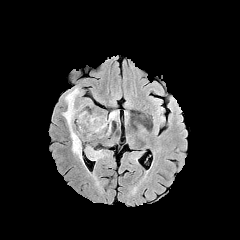
FLAIR MRI.
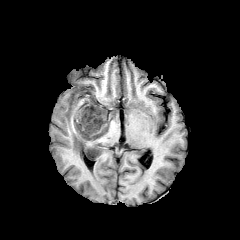
T1-weighted MRI of the same slice.
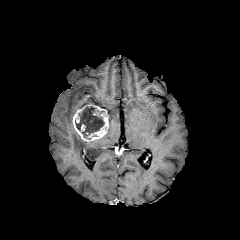
Same slice, post-contrast T1-weighted magnetic resonance.
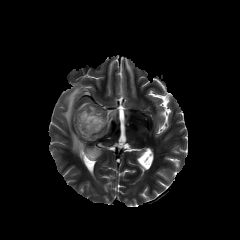
Same slice, T2-weighted MRI.
Image size 240x240
<segmentation>
  <enhancing_tumor>x1=73, y1=104, x2=109, y2=141</enhancing_tumor>
  <non-enhancing_tumor_core>x1=75, y1=105, x2=104, y2=137</non-enhancing_tumor_core>
  <edema>x1=85, y1=146, x2=105, y2=160; x1=61, y1=86, x2=82, y2=161; x1=108, y1=110, x2=118, y2=133</edema>
</segmentation>